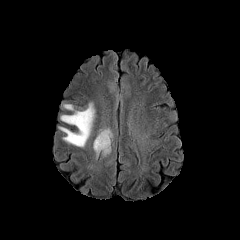
FLAIR MRI.
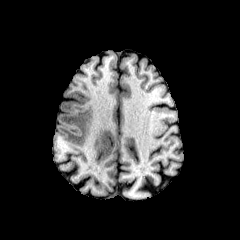
Same slice, T1-weighted MR.
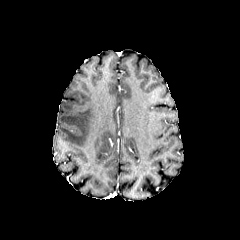
Post-contrast T1-weighted magnetic resonance.
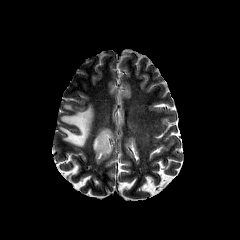
T2-weighted MR of the same slice.
Image size 240x240. Head.
edema: left=93, top=128, right=111, bottom=157; left=59, top=102, right=94, bottom=146